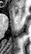
MR image
<segmentation>
  <anterior_hippocampus>[x1=14, y1=7, x2=18, y2=14]</anterior_hippocampus>
</segmentation>